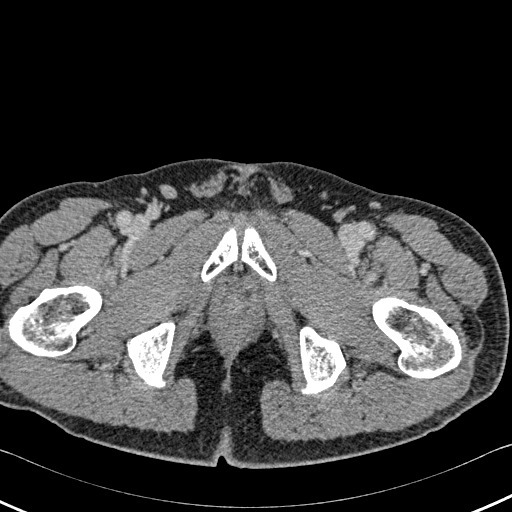 Computed tomography

Segmented structures:
- bone: (373,298,461,377), (128,322,174,387), (300,327,345,394), (0,286,101,356), (201,228,276,282)